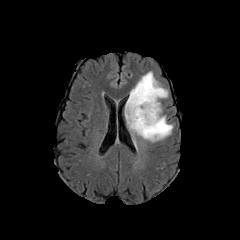
FLAIR MR.
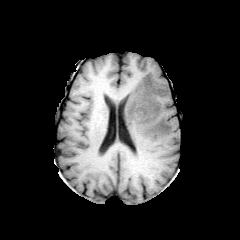
T1-weighted magnetic resonance.
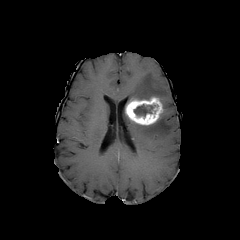
Same slice, post-contrast T1-weighted MR.
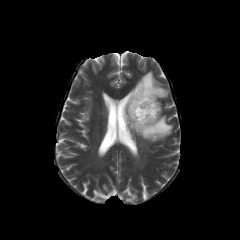
Same slice, T2-weighted MR.
Head | 240x240
Enhancing tumor = box(125, 97, 162, 125).
Edema = box(129, 71, 168, 99); box(126, 115, 173, 141).
Non-enhancing tumor core = box(134, 105, 152, 115).